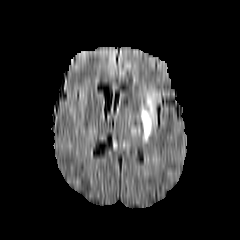
FLAIR MR.
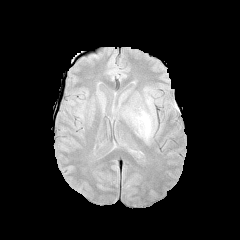
T1-weighted MR image.
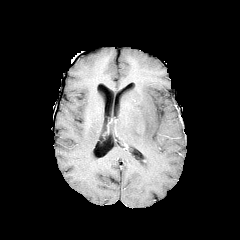
Same slice, post-contrast T1-weighted magnetic resonance.
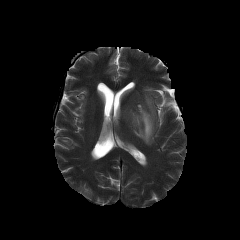
T2-weighted MRI.
Annotated regions:
- edema: box(137, 96, 154, 141)